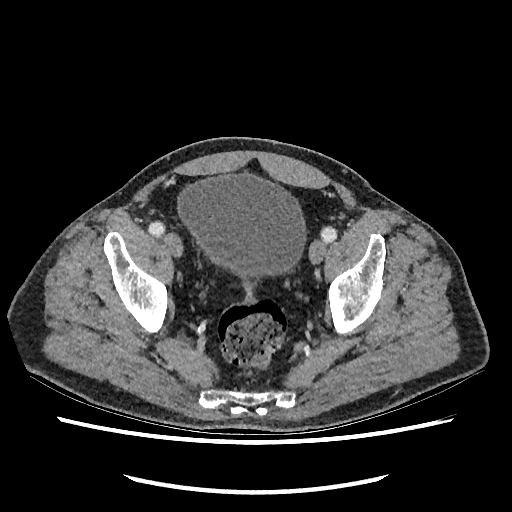

512x512. Lower abdomen. Computed tomography.
{
  "urinary_bladder": [
    "box=[179, 172, 305, 279]"
  ]
}